Brain.
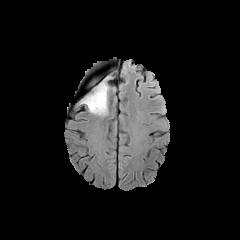
FLAIR MRI.
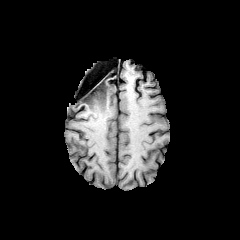
T1-weighted MRI.
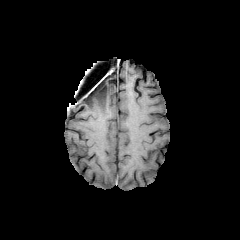
Same slice, post-contrast T1-weighted magnetic resonance.
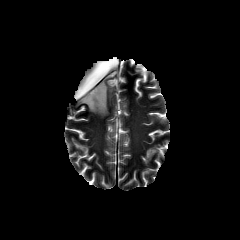
T2-weighted magnetic resonance of the same slice.
The non-enhancing tumor core is at left=82, top=79, right=104, bottom=101. 2 edema regions are bounded by left=86, top=78, right=99, bottom=91; left=81, top=78, right=113, bottom=115.